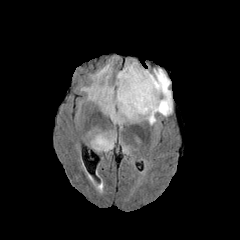
FLAIR MR image.
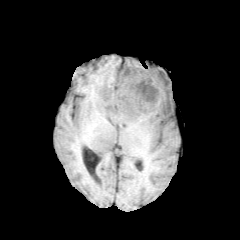
T1-weighted magnetic resonance.
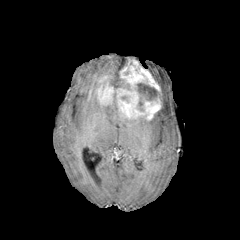
Post-contrast T1-weighted MRI.
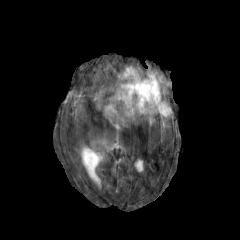
T2-weighted magnetic resonance.
Image size 240x240
enhancing_tumor:
  - {"x1": 96, "y1": 58, "x2": 160, "y2": 120}
edema:
  - {"x1": 92, "y1": 132, "x2": 116, "y2": 151}
  - {"x1": 80, "y1": 60, "x2": 172, "y2": 129}
non-enhancing_tumor_core:
  - {"x1": 133, "y1": 81, "x2": 158, "y2": 111}